Slice index 68
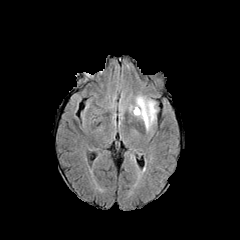
FLAIR magnetic resonance.
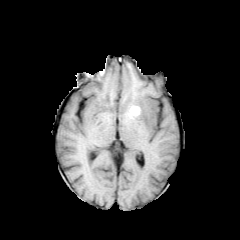
T1-weighted MR image.
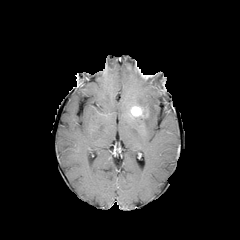
Post-contrast T1-weighted magnetic resonance.
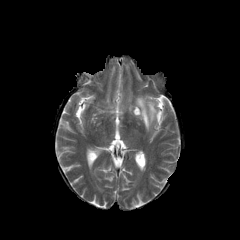
Same slice, T2-weighted MR image.
enhancing tumor: (131, 105, 147, 118) | edema: (136, 95, 156, 129)